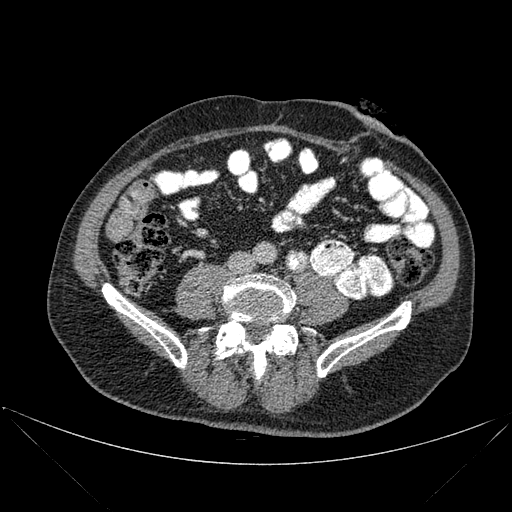 CT
{
  "bone": [
    "(left=215, top=275, right=297, bottom=378)",
    "(left=102, top=283, right=187, bottom=367)",
    "(left=317, top=301, right=411, bottom=377)"
  ]
}